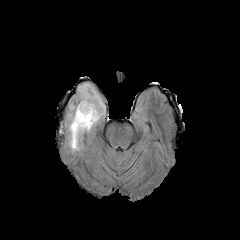
FLAIR MR.
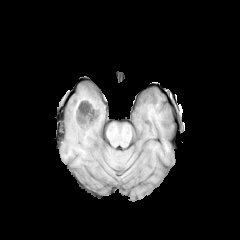
T1-weighted magnetic resonance.
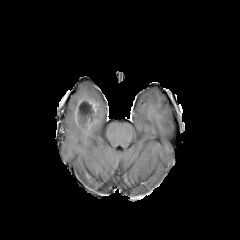
Post-contrast T1-weighted MRI.
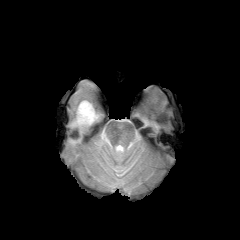
Same slice, T2-weighted MR.
Head. Image size 240x240.
Edema = 68 83 105 151.
Non-enhancing tumor core = 75 101 99 123.